FLAIR magnetic resonance.
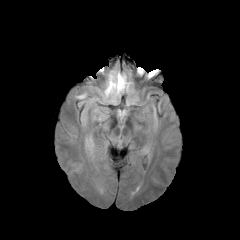
T1-weighted magnetic resonance.
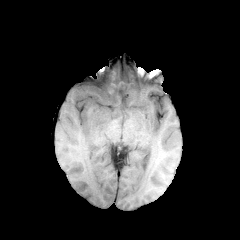
Post-contrast T1-weighted MR.
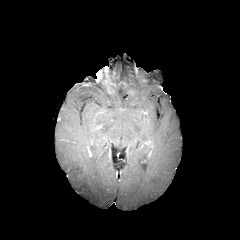
T2-weighted MRI.
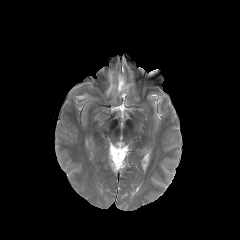
Head
3 edema regions appear at [x1=118, y1=109, x2=127, y2=119], [x1=75, y1=92, x2=87, y2=99], [x1=81, y1=64, x2=133, y2=104].